FLAIR MR image.
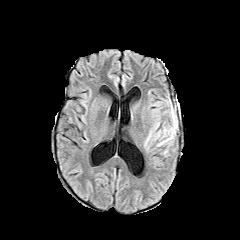
T1-weighted MR.
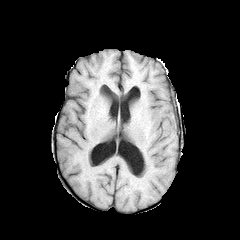
Post-contrast T1-weighted MR.
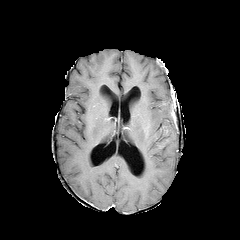
T2-weighted MR.
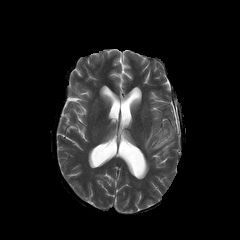
Image size 240x240 | Brain
edema: [x1=145, y1=128, x2=161, y2=147], [x1=154, y1=114, x2=176, y2=148], [x1=164, y1=100, x2=171, y2=113]